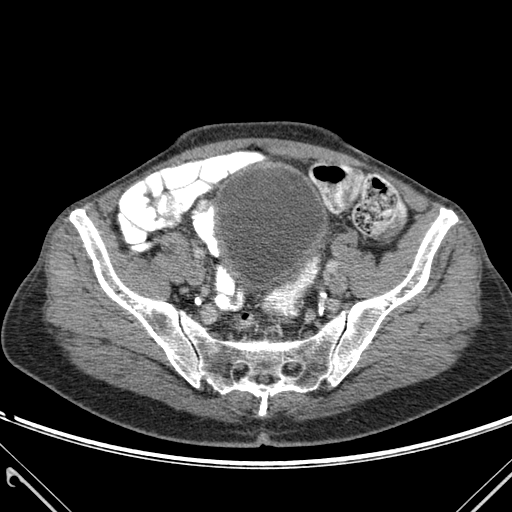
CT.
- bone: bbox=[69, 208, 457, 415]
- urinary bladder: bbox=[220, 169, 323, 292]